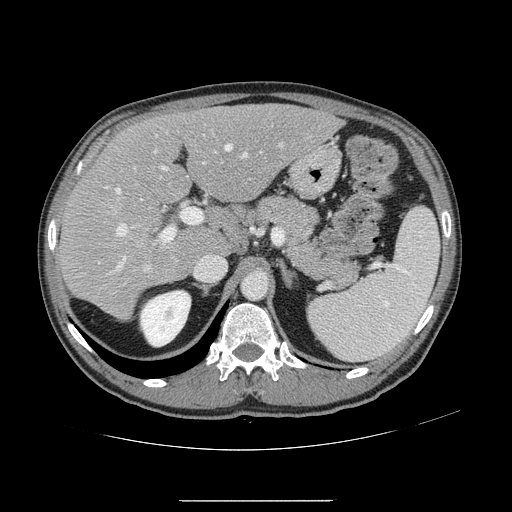

Liver, Image size 512x512, CT
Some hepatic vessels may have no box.
{
  "hepatic_vessel": [
    "rect(182, 207, 201, 223)",
    "rect(116, 224, 127, 235)",
    "rect(161, 166, 167, 169)",
    "rect(279, 143, 282, 146)",
    "rect(242, 153, 246, 157)",
    "rect(110, 257, 125, 273)",
    "rect(155, 150, 156, 151)",
    "rect(116, 188, 120, 193)",
    "rect(133, 225, 138, 226)",
    "rect(115, 211, 115, 214)",
    "rect(104, 186, 108, 188)",
    "rect(145, 264, 151, 272)",
    "rect(224, 144, 231, 150)",
    "rect(161, 228, 174, 240)"
  ]
}